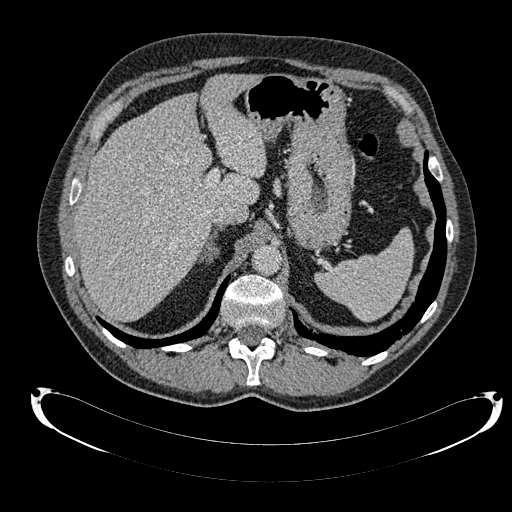
512x512, CT
liver: box(75, 74, 265, 321)